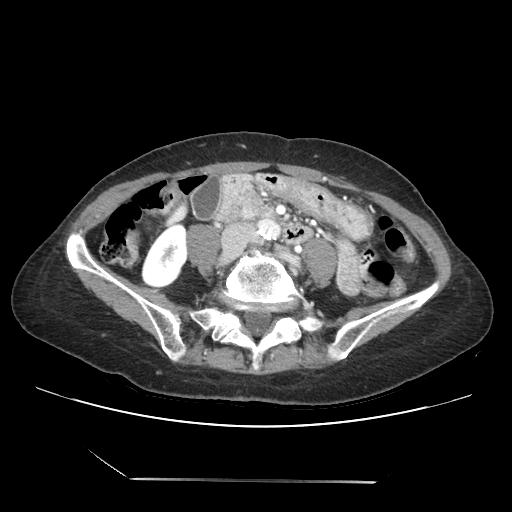 CT image.
The pancreas is located at bbox=[216, 174, 277, 222].